Field of view 393x393 mm | CT | Abdomen
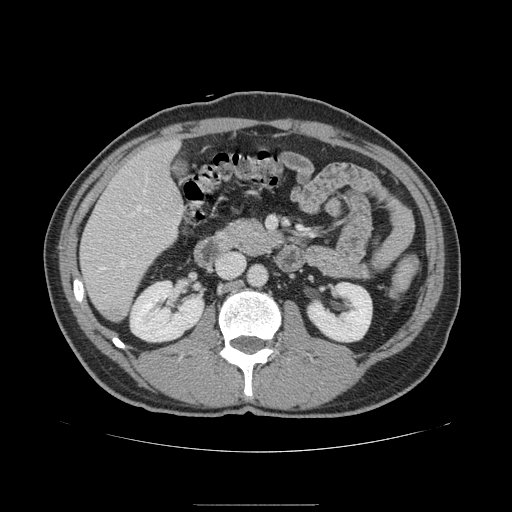 * pancreas: {"x1": 214, "y1": 218, "x2": 284, "y2": 256}